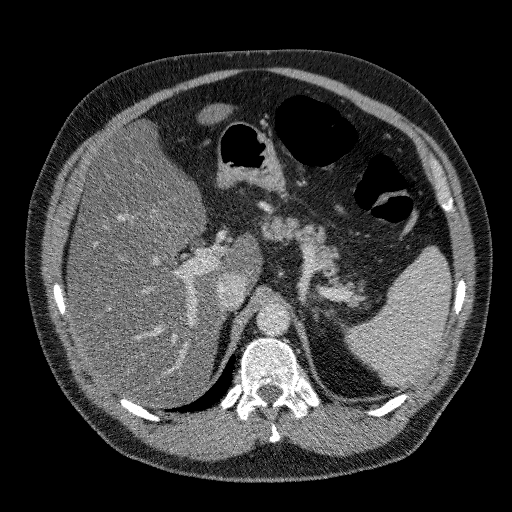
Image size 512x512. CT. {
  "liver": [
    "<bbox>67, 121, 261, 407</bbox>",
    "<bbox>202, 105, 227, 121</bbox>"
  ]
}